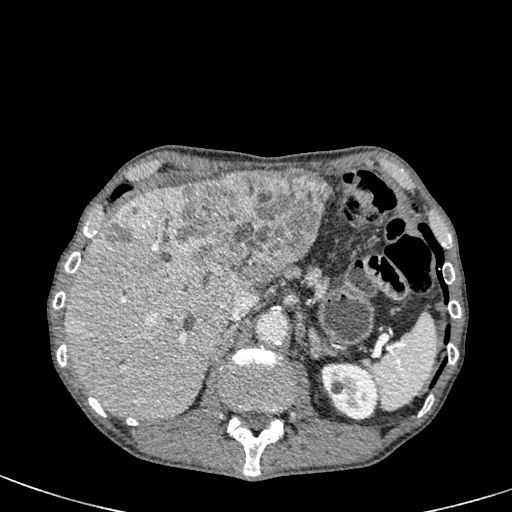

CT slice; Image size 512x512
Kidney = region(321, 364, 377, 419).
Focal liver lesion = region(177, 171, 331, 287); region(106, 223, 133, 243).
Liver = region(269, 168, 320, 178); region(274, 260, 297, 276); region(63, 184, 246, 421).